Field of view 240 mm wide, 1.00 mm slice spacing, Brain
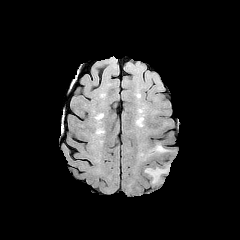
FLAIR MR image.
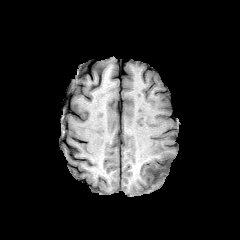
T1-weighted MR.
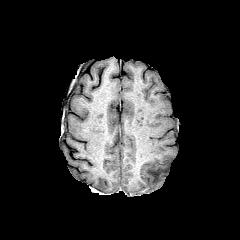
Post-contrast T1-weighted magnetic resonance.
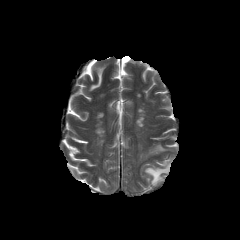
T2-weighted MR.
2 edema regions are bounded by {"x1": 155, "y1": 145, "x2": 168, "y2": 152}, {"x1": 145, "y1": 165, "x2": 169, "y2": 183}.